CT scan slice
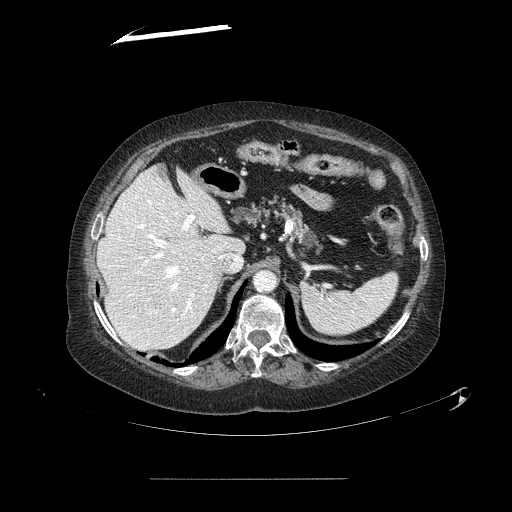
The pancreas is bounded by 229 197 318 252.